FLAIR MR.
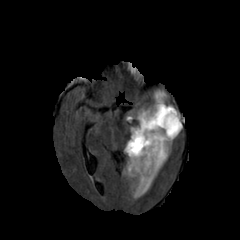
T1-weighted magnetic resonance.
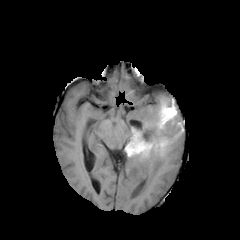
Post-contrast T1-weighted MRI.
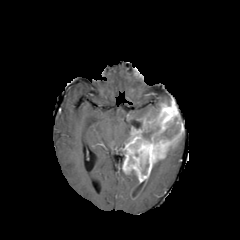
T2-weighted MR image.
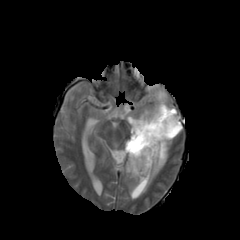
Edema = box(132, 152, 167, 197); box(138, 90, 165, 119).
Enhancing tumor = box(124, 104, 182, 181).
Non-enhancing tumor core = box(136, 179, 147, 193); box(154, 117, 183, 142); box(133, 104, 160, 141).